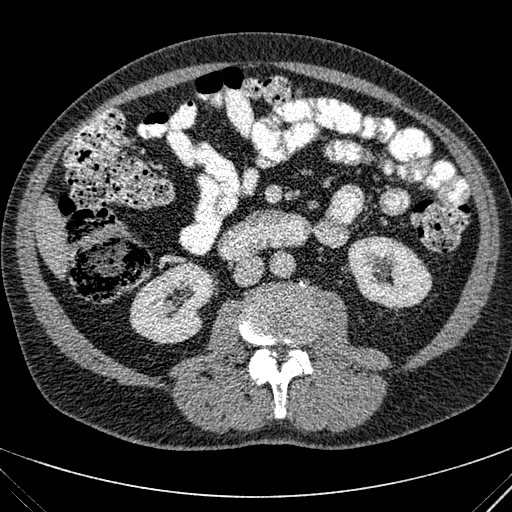 CT image, 512x512
liver:
  - bbox=[36, 195, 64, 278]
kidney:
  - bbox=[348, 236, 431, 307]
  - bbox=[130, 262, 213, 342]